FLAIR magnetic resonance.
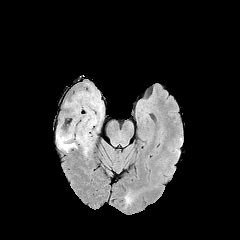
T1-weighted magnetic resonance.
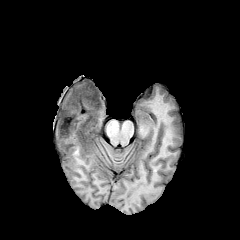
Post-contrast T1-weighted MR image.
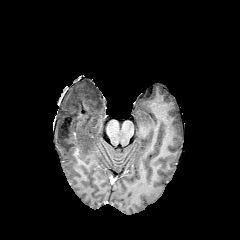
T2-weighted MR image.
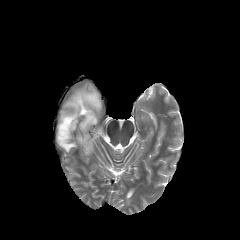
240x240 px.
The edema lies within x1=56, y1=84, x2=102, y2=155. 2 non-enhancing tumor core regions appear at x1=60, y1=128, x2=69, y2=136; x1=69, y1=88, x2=99, y2=117.